Brain
FLAIR MRI.
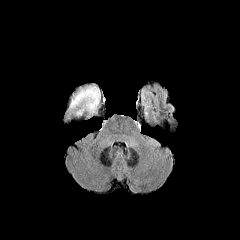
T1-weighted MR.
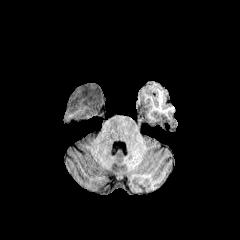
Post-contrast T1-weighted MR.
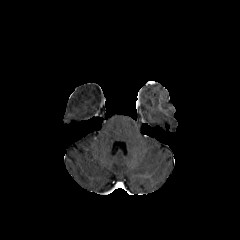
T2-weighted MR image.
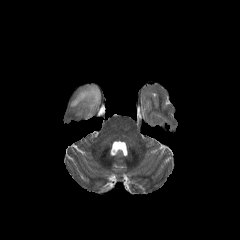
{"edema": ["<box>70,85,100,110</box>"]}